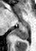 36x51 | MR

Posterior hippocampus: {"x1": 14, "y1": 28, "x2": 28, "y2": 40}.